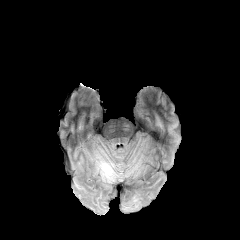
FLAIR MR image.
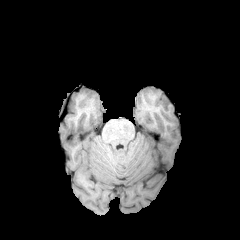
Same slice, T1-weighted MR image.
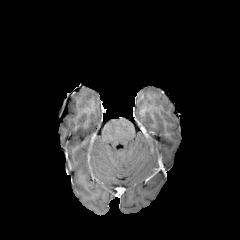
Same slice, post-contrast T1-weighted magnetic resonance.
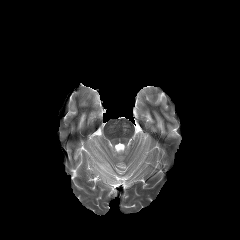
T2-weighted MR image.
Head
Findings:
* edema: <box>94,156,115,185</box>